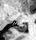 MR image | 36x40 px

• posterior hippocampus: [13,24,27,32]